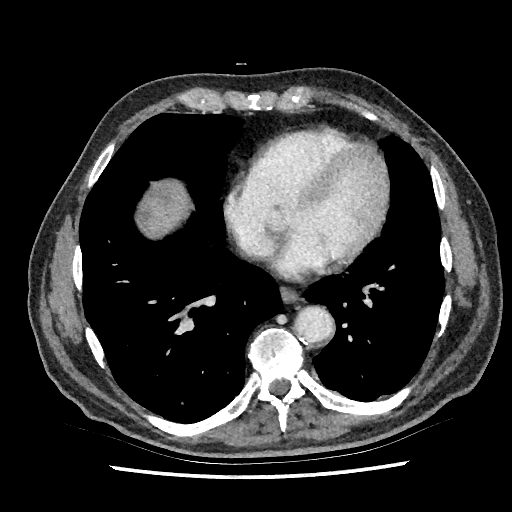 CT slice; Abdomen
Annotated regions:
* liver: l=139, t=182, r=187, b=236
* hepatic lesion: l=151, t=187, r=171, b=204; l=139, t=206, r=151, b=222